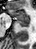

Image size 36x49. MR. {"posterior_hippocampus": [{"x1": 17, "y1": 21, "x2": 29, "y2": 27}], "anterior_hippocampus": [{"x1": 8, "y1": 7, "x2": 29, "y2": 21}]}